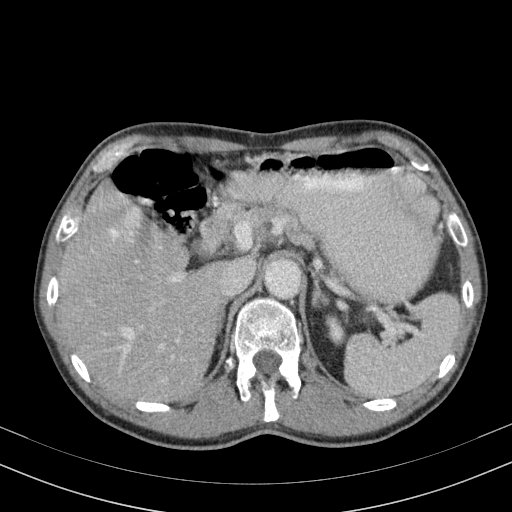 CT scan slice.

<segmentation>
  <liver>region(236, 242, 250, 251); region(58, 177, 256, 406)</liver>
</segmentation>